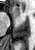
Medial temporal lobe. Magnetic resonance.
anterior hippocampus: x1=14 y1=7 x2=19 y2=15